FLAIR magnetic resonance.
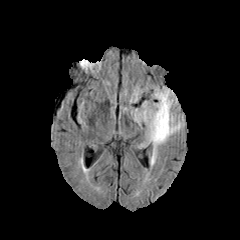
T1-weighted MRI.
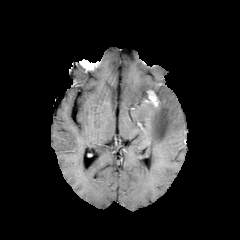
Post-contrast T1-weighted magnetic resonance.
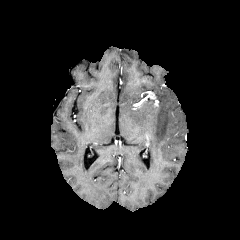
T2-weighted MR.
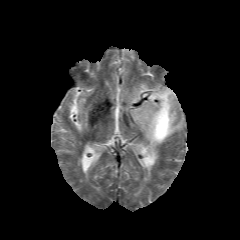
Head
Edema at x1=134 y1=86 x2=184 y2=147.